Field of view 240 mm wide, 1.00 mm slice spacing
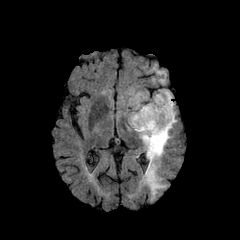
FLAIR MRI.
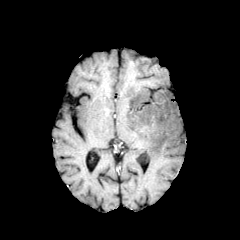
T1-weighted magnetic resonance.
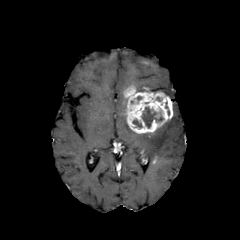
Same slice, post-contrast T1-weighted MR image.
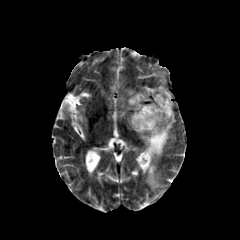
T2-weighted MR image of the same slice.
Non-enhancing tumor core — (144,108,154,127).
Enhancing tumor — (125,87,174,134).
Edema — (140,111,176,187).